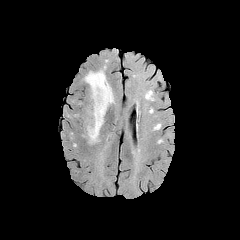
FLAIR MR.
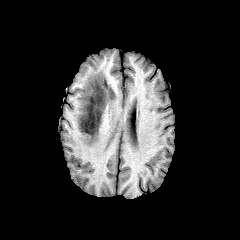
T1-weighted magnetic resonance.
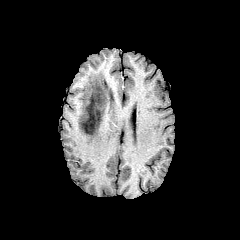
Post-contrast T1-weighted MR image.
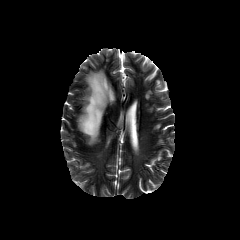
Same slice, T2-weighted MR image.
240x240 | Head
<segmentation>
  <non-enhancing_tumor_core>l=82, t=81, r=105, b=134; l=88, t=69, r=107, b=82</non-enhancing_tumor_core>
  <edema>l=86, t=73, r=113, b=143</edema>
</segmentation>